FLAIR magnetic resonance.
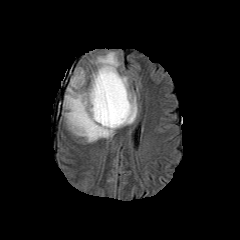
T1-weighted MRI.
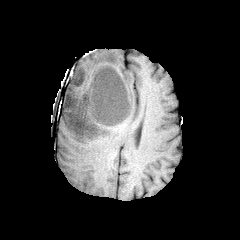
Post-contrast T1-weighted MR image.
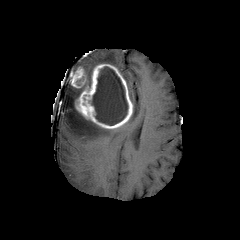
T2-weighted MR.
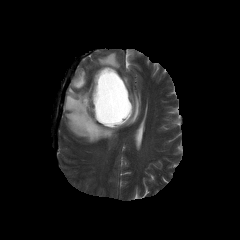
Head; 240x240 px
Edema: left=90, top=51, right=122, bottom=68; left=119, top=75, right=138, bottom=127; left=62, top=83, right=118, bottom=142.
Non-enhancing tumor core: left=92, top=67, right=128, bottom=125.
Enhancing tumor: left=70, top=64, right=133, bottom=128.